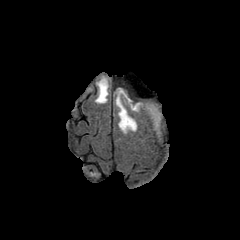
FLAIR MR.
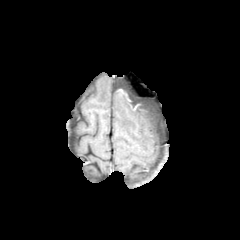
T1-weighted MR.
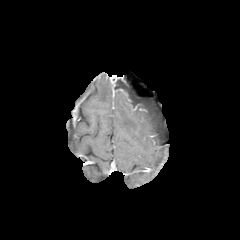
Post-contrast T1-weighted MRI of the same slice.
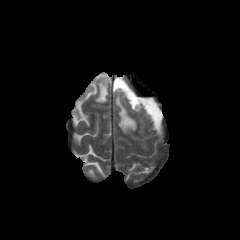
Same slice, T2-weighted MR image.
Brain
{"edema": ["[115,87,160,133]", "[94,76,109,103]"], "non-enhancing_tumor_core": ["[128,98,159,121]"]}